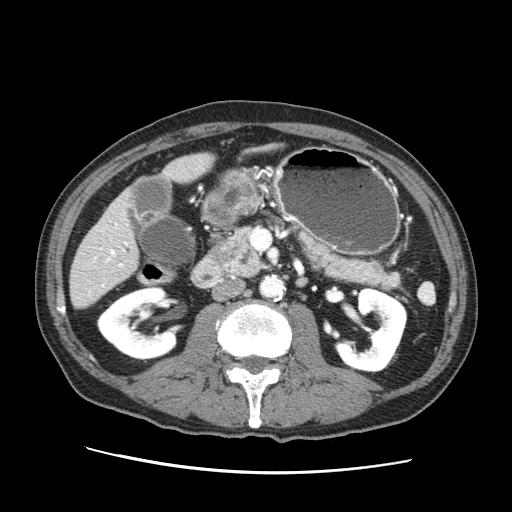

Computed tomography. The pancreatic tumor is bounded by rect(212, 247, 232, 262). 2 pancreas regions appear at rect(216, 228, 260, 277); rect(297, 232, 399, 290).